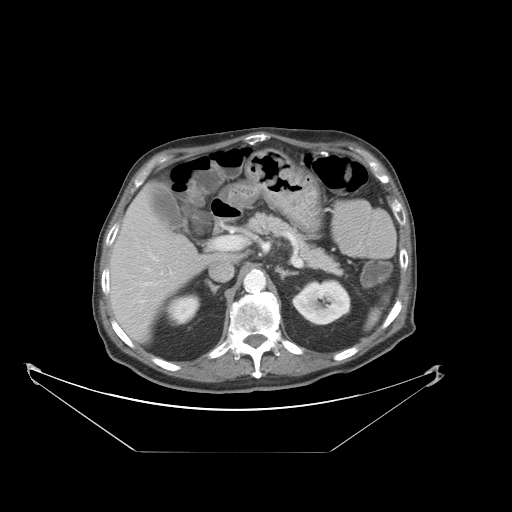
Liver, CT image
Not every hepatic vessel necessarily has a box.
Segmented structures:
- hepatic vessel: rect(171, 272, 172, 273); rect(147, 268, 150, 270); rect(198, 258, 202, 259); rect(161, 272, 162, 274); rect(150, 254, 157, 261); rect(140, 301, 143, 303); rect(142, 283, 154, 286); rect(211, 229, 243, 250)